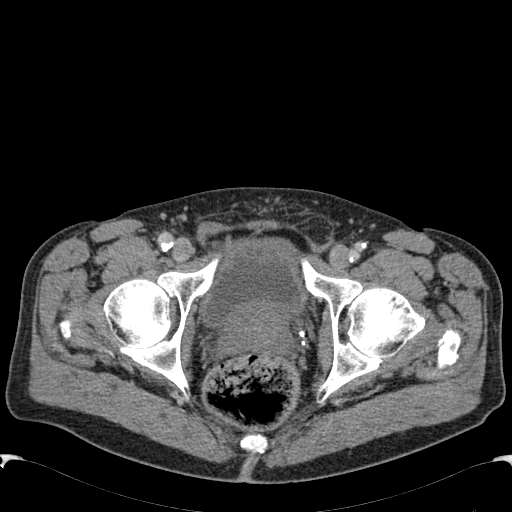 Pelvis, CT scan slice
urinary_bladder:
  - rect(195, 235, 307, 331)